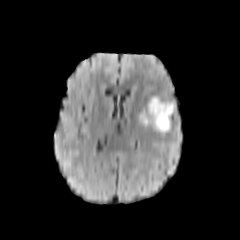
FLAIR magnetic resonance.
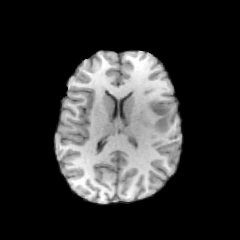
T1-weighted MRI.
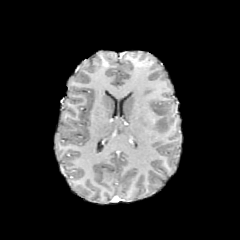
Same slice, post-contrast T1-weighted MRI.
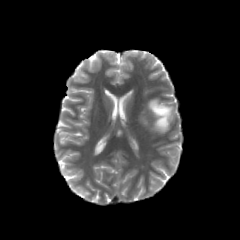
T2-weighted MR.
Head
{
  "edema": [
    "box=[148, 97, 162, 130]"
  ],
  "non-enhancing_tumor_core": [
    "box=[151, 99, 174, 131]"
  ]
}